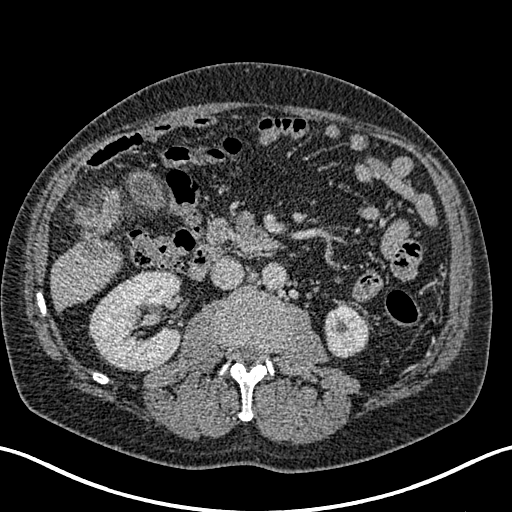
Image size 512x512 | Liver | Computed tomography
kidney:
  - 90 272 179 370
  - 326 305 367 356
hepatic_lesion:
  - 78 203 111 260
liver:
  - 49 188 122 310